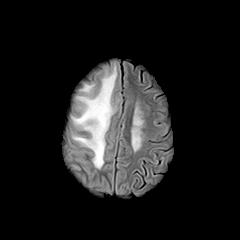
FLAIR MR.
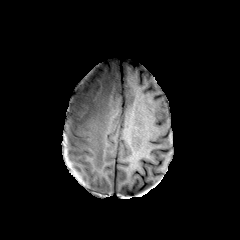
T1-weighted MR image of the same slice.
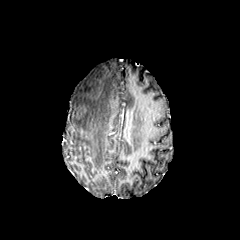
Post-contrast T1-weighted magnetic resonance.
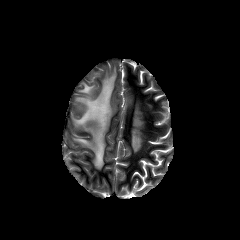
Same slice, T2-weighted magnetic resonance.
Brain
Annotated regions:
• edema: <bbox>72, 66, 117, 169</bbox>